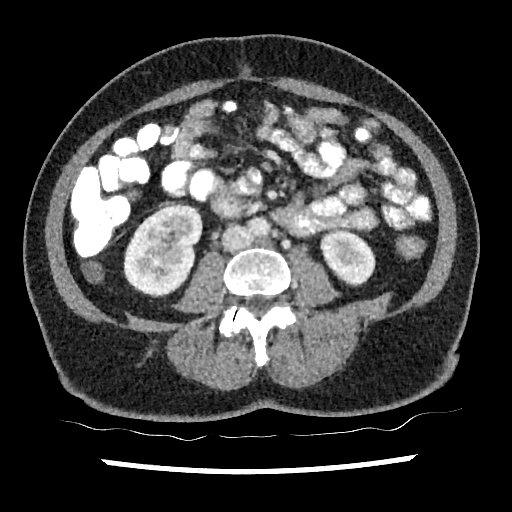 CT slice; Image size 512x512
Kidney — x1=125, y1=206, x2=201, y2=294; x1=322, y1=232, x2=374, y2=283.